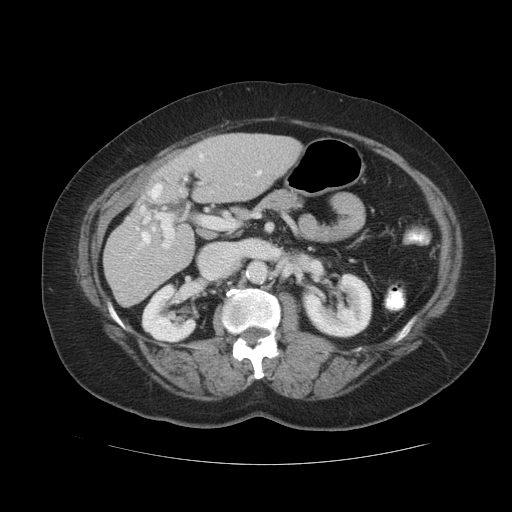
Image size 512x512 | CT
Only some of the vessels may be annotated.
{
  "hepatic_vessel": [
    "199 155 202 157",
    "203 218 232 227",
    "140 206 149 223",
    "142 232 149 242",
    "156 213 173 248",
    "257 171 260 174",
    "152 185 160 197",
    "153 228 155 230"
  ]
}